240x240 px. Brain.
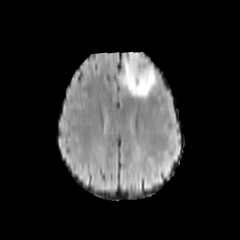
FLAIR MRI.
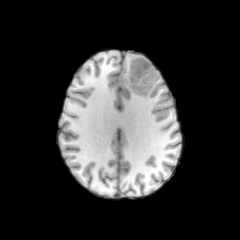
T1-weighted magnetic resonance of the same slice.
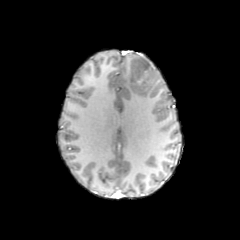
Post-contrast T1-weighted MR image.
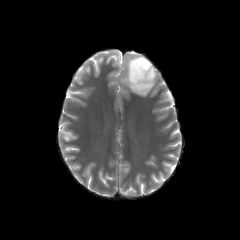
T2-weighted MR image.
Non-enhancing tumor core — [129,57,155,95].
Edema — [119,52,157,96].